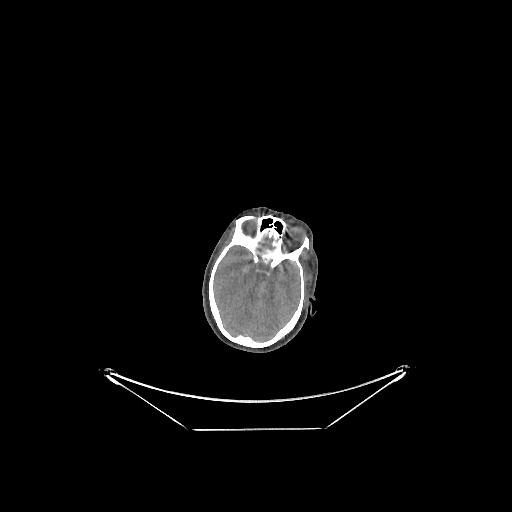
Brain | CT | 512x512 px

Annotated regions:
• brain: region(213, 245, 300, 342); region(256, 235, 275, 253)